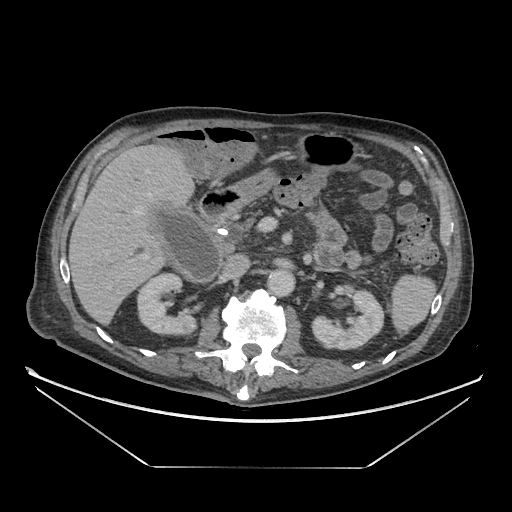

Abdomen; Computed tomography
The pancreas appears at 226:219:253:243.